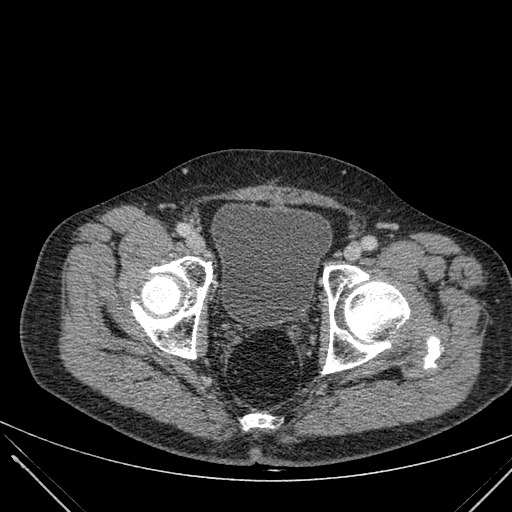

CT image
Annotated regions:
* urinary bladder: region(211, 205, 332, 324)